Image width 451 mm. Computed tomography. Slice 47/100.

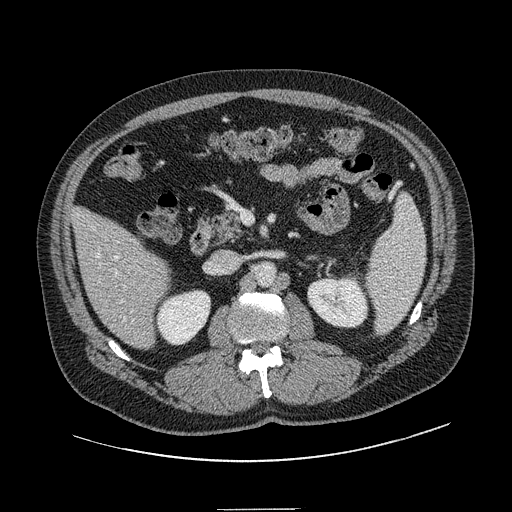
Pancreas: (212, 215, 246, 242).